Liver; Computed tomography
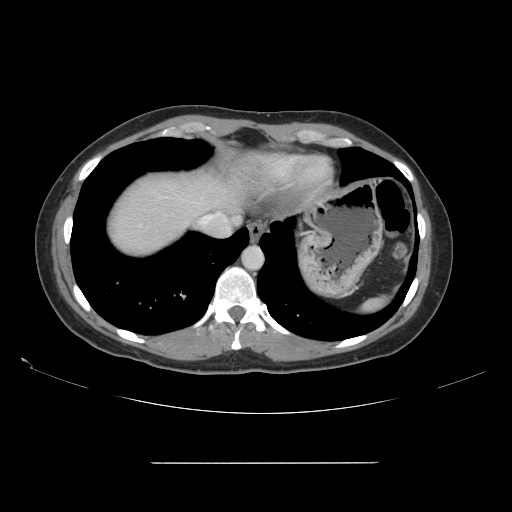
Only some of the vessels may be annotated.
hepatic_vessel:
  - {"x1": 203, "y1": 213, "x2": 218, "y2": 220}
  - {"x1": 199, "y1": 221, "x2": 202, "y2": 222}